Chest | CT | Field of view 360x360 mm | Slice 551/689 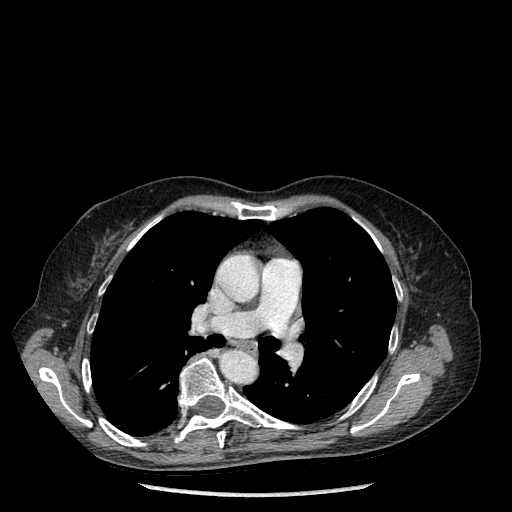
Annotated regions:
• lung: [90,211,261,436], [244,208,396,422]
• bone: [217,430,225,447], [87,316,95,333], [99,418,146,446], [362,224,382,251], [127,215,162,250], [341,375,377,419], [350,372,419,434], [174,356,298,442], [39,367,92,427], [393,278,402,300], [99,277,110,294], [82,358,91,392], [389,327,397,353], [231,202,281,220]